T2-weighted magnetic resonance.
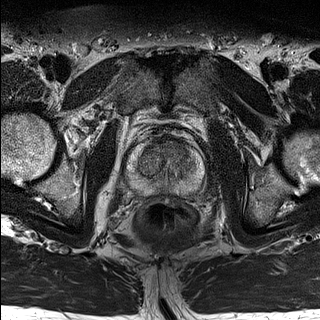
ADC magnetic resonance.
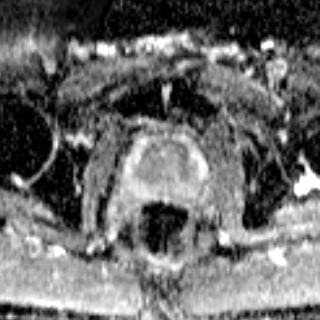
The prostate peripheral zone lies within x1=126 y1=140 x2=202 y2=194. The prostate transition zone lies within x1=137 y1=140 x2=193 y2=179.